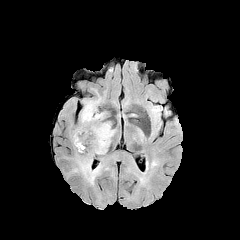
FLAIR MR image.
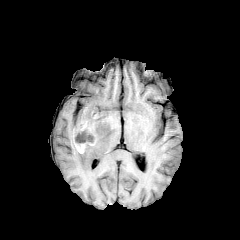
Same slice, T1-weighted MR image.
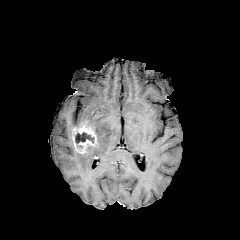
Post-contrast T1-weighted magnetic resonance of the same slice.
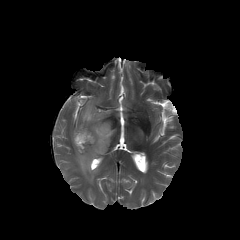
Same slice, T2-weighted MR.
Head
Enhancing tumor = (left=72, top=125, right=96, bottom=153).
Edema = (left=76, top=122, right=116, bottom=183), (left=79, top=93, right=107, bottom=124).
Non-enhancing tumor core = (left=75, top=132, right=94, bottom=143).